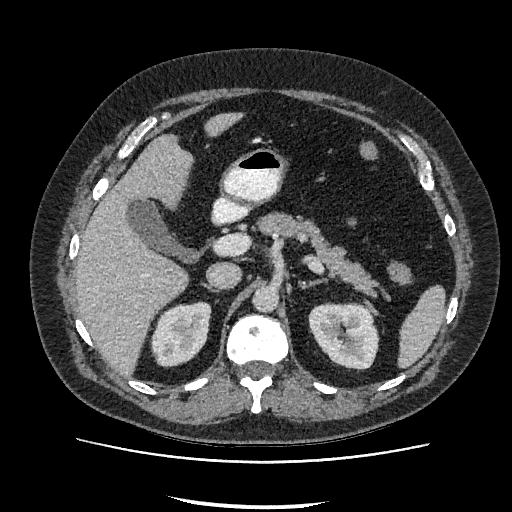
Computed tomography. <segmentation>
  <liver>box=[207, 112, 241, 135]; box=[76, 134, 192, 376]</liver>
  <kidney>box=[153, 303, 210, 365]; box=[309, 305, 377, 368]</kidney>
</segmentation>